Slice 109/120, MRI slice, Field of view 400 mm wide, 1.37 mm slice spacing, Heart
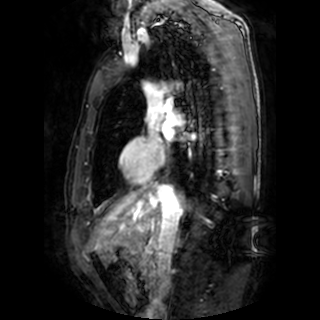

The left atrium is bounded by 164:130:171:138.